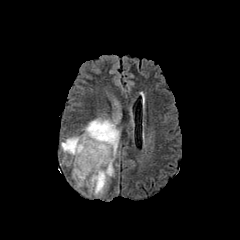
FLAIR MRI.
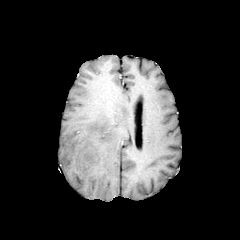
T1-weighted magnetic resonance.
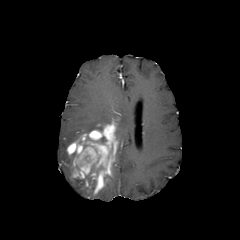
Post-contrast T1-weighted MRI.
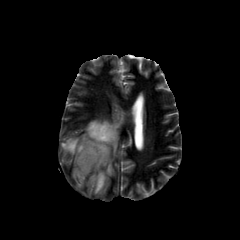
T2-weighted MRI.
Enhancing tumor: (left=67, top=120, right=118, bottom=193).
Edema: (left=82, top=117, right=111, bottom=133), (left=88, top=180, right=107, bottom=197), (left=61, top=136, right=80, bottom=155), (left=116, top=128, right=120, bottom=140).
Non-enhancing tumor core: (left=77, top=164, right=102, bottom=181).